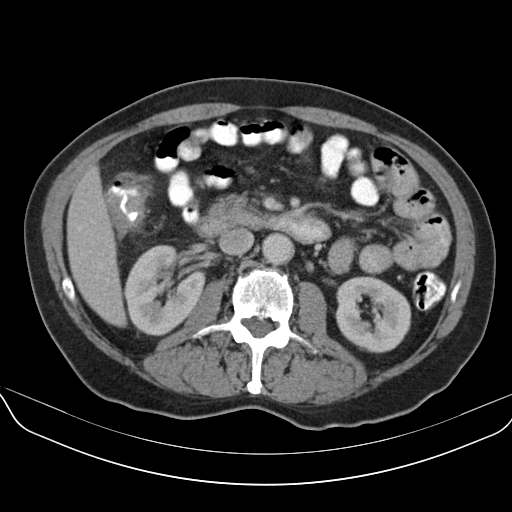
Image size 512x512. CT slice. colon tumor: 104, 192, 146, 230